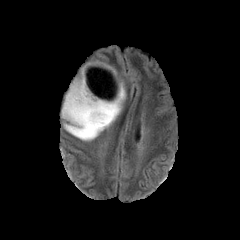
FLAIR magnetic resonance.
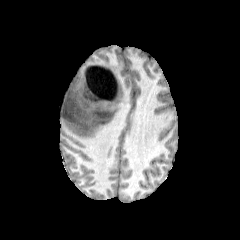
T1-weighted magnetic resonance of the same slice.
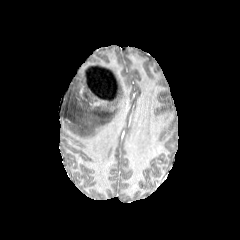
Post-contrast T1-weighted MR image.
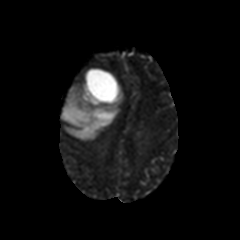
T2-weighted MRI of the same slice.
Brain
3 non-enhancing tumor core regions are bounded by l=94, t=110, r=109, b=121; l=63, t=108, r=77, b=122; l=85, t=92, r=107, b=105. The edema is bounded by l=60, t=70, r=125, b=141.